Slice 27 of 40; CT image

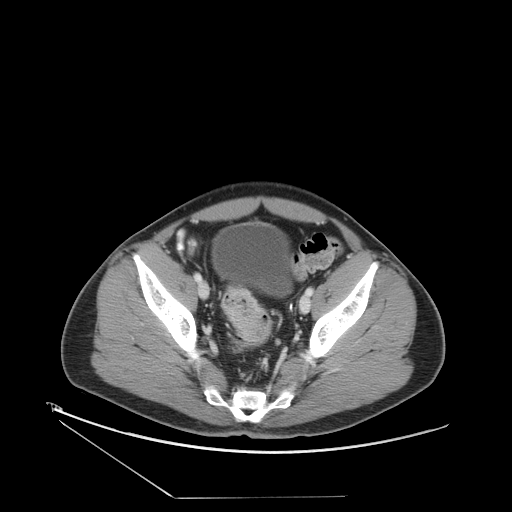 {
  "colon_tumor": [
    "(x1=221, y1=288, x2=264, y2=341)"
  ]
}